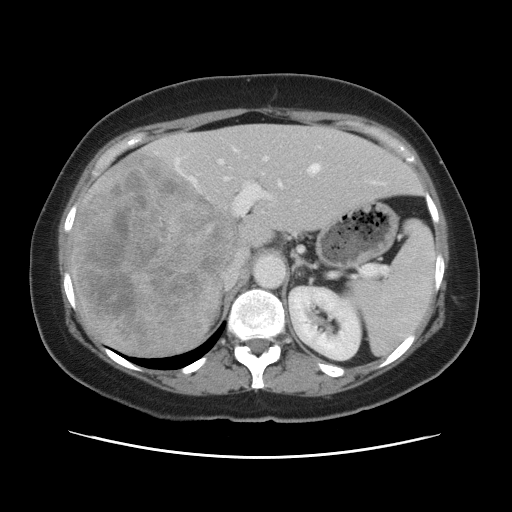 Image size 512x512 | Abdomen | CT scan slice
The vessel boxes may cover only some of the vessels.
liver_tumor:
  - 72 154 240 355
hepatic_vessel:
  - 219 160 223 163
  - 278 180 282 186
  - 189 177 195 182
  - 233 148 236 151
  - 310 164 319 172
  - 373 181 385 184
  - 232 183 272 215
  - 224 250 246 289
  - 299 248 301 251
  - 225 176 229 180
  - 263 157 267 160